Image width 420 mm, CT image, Abdomen 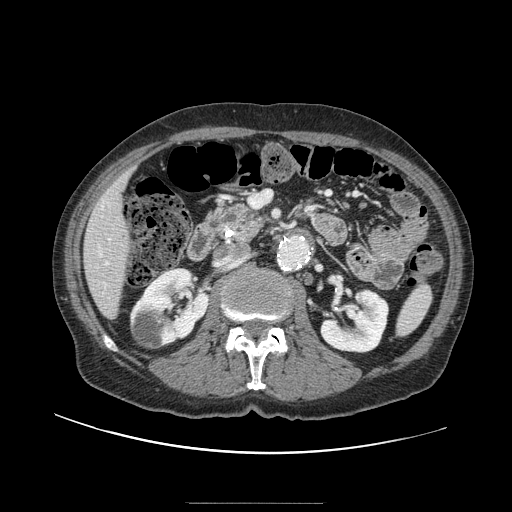

The pancreas is located at x1=204 y1=203 x2=267 y2=242.